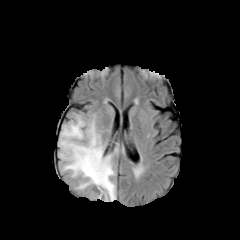
FLAIR MR image.
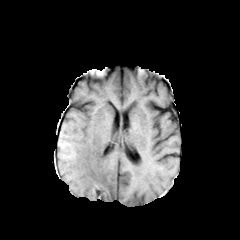
T1-weighted MR image.
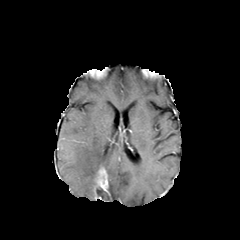
Post-contrast T1-weighted MR image.
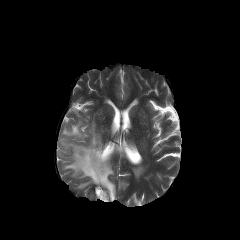
T2-weighted MRI of the same slice.
The non-enhancing tumor core is located at bbox(96, 184, 110, 195). The enhancing tumor is located at bbox(94, 168, 109, 194). The edema lies within bbox(58, 118, 116, 201).